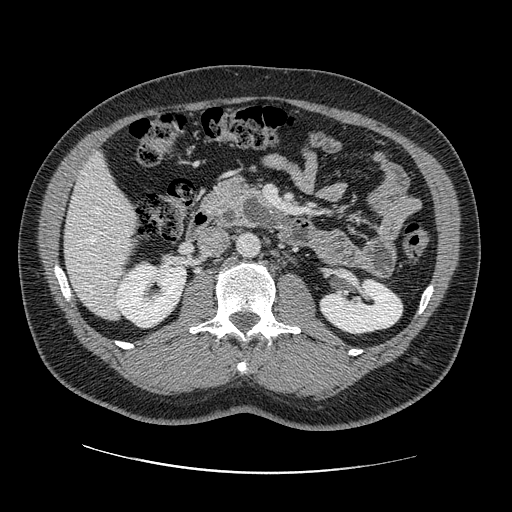
CT scan slice
<segmentation>
  <pancreas>(199,177,256,229)</pancreas>
</segmentation>